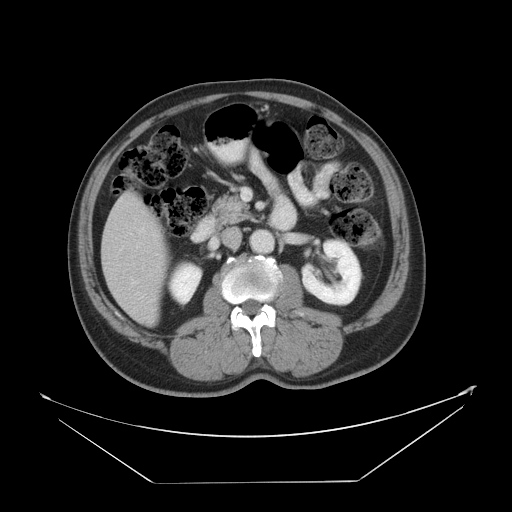 CT

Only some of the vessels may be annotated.
hepatic vessel: 136 242 138 247, 136 292 144 298, 151 235 154 237, 132 280 136 283